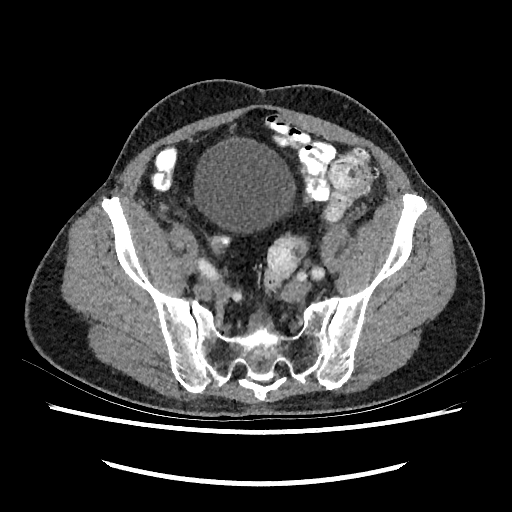

Pelvis | CT

The urinary bladder appears at bbox=[194, 136, 296, 233].